Slice 57 of 155; Head; Image size 240x240
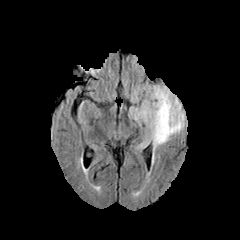
FLAIR MRI.
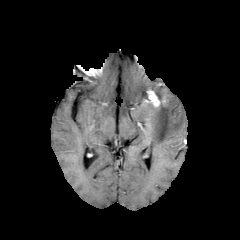
Same slice, T1-weighted MR.
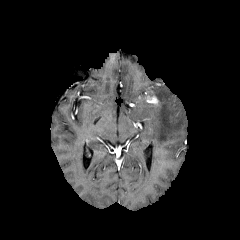
Post-contrast T1-weighted MRI.
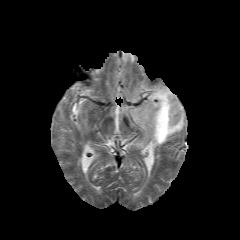
T2-weighted MR.
enhancing tumor: <box>146,90,160,108</box> | edema: <box>130,85,185,152</box>